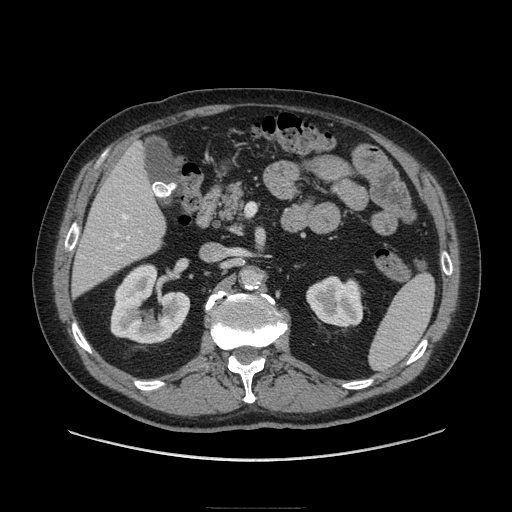
CT scan slice

<segmentation>
  <pancreas><bbox>217, 182, 247, 223</bbox></pancreas>
</segmentation>